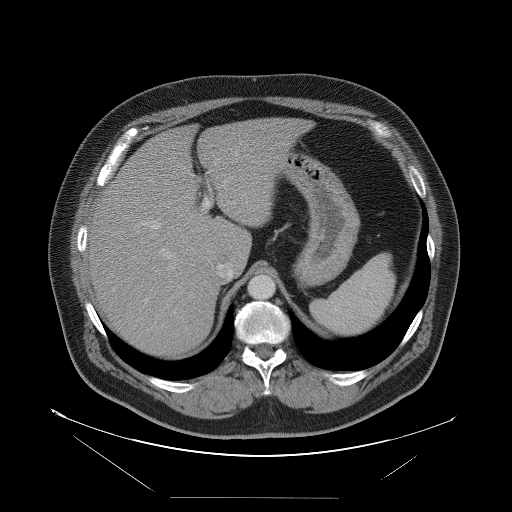

CT slice. Liver.

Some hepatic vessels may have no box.
Findings:
• hepatic vessel: 144,298,147,302; 235,152,236,155; 169,264,174,267; 173,309,175,313; 208,169,211,172; 141,221,159,228; 162,249,174,258; 113,288,114,290; 223,180,226,186; 203,199,210,207; 214,159,219,164